FLAIR MR image.
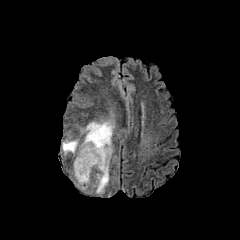
T1-weighted MR image.
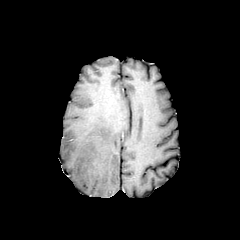
Post-contrast T1-weighted MR image.
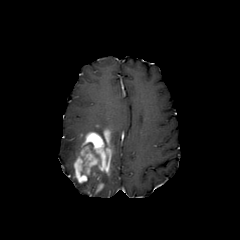
T2-weighted MRI.
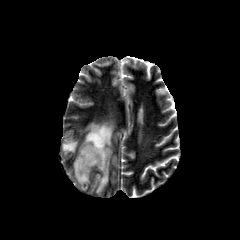
Image size 240x240 | Brain
non-enhancing_tumor_core:
  - bbox(81, 142, 98, 157)
edema:
  - bbox(93, 172, 109, 195)
  - bbox(81, 120, 114, 145)
  - bbox(62, 139, 81, 155)
enhancing_tumor:
  - bbox(74, 129, 112, 182)
  - bbox(95, 184, 103, 193)